Image size 240x240, Head, Slice index 82
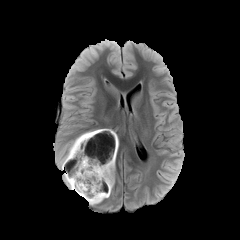
FLAIR MR image.
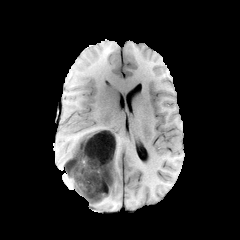
T1-weighted MR image of the same slice.
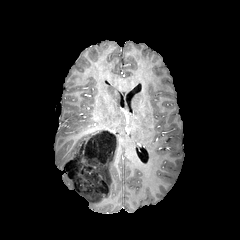
Post-contrast T1-weighted MRI.
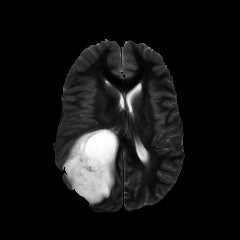
Same slice, T2-weighted magnetic resonance.
Edema at box=[87, 167, 114, 204]; box=[62, 138, 77, 168]; box=[65, 174, 73, 188]; box=[100, 130, 115, 140].
Non-enhancing tumor core at box=[64, 129, 114, 201].